Image width 378 mm | Computed tomography 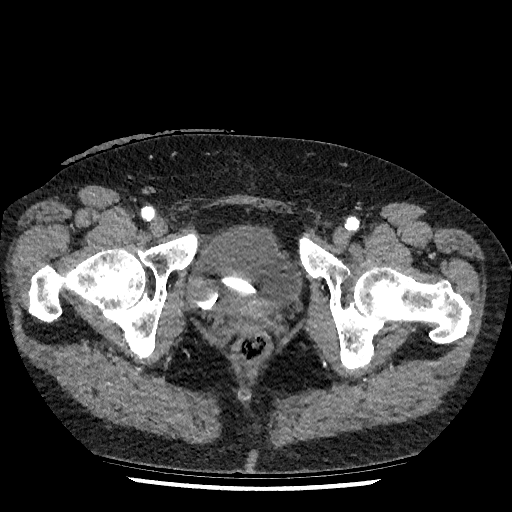 2 urinary bladder regions appear at 190,225,296,304; 206,279,241,320.